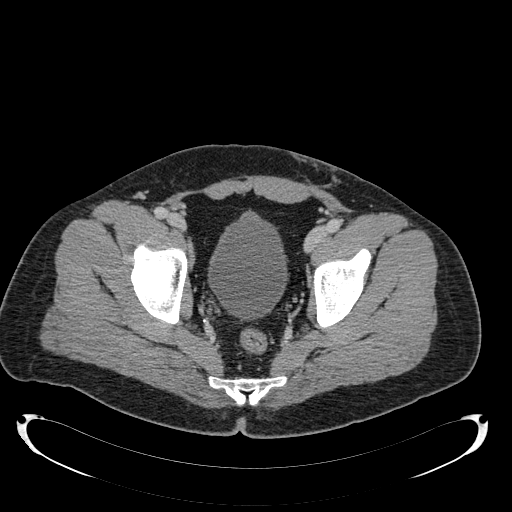

512x512; CT scan slice; Lower abdomen

Urinary bladder: bounding box rect(208, 217, 287, 319).